FLAIR MR image.
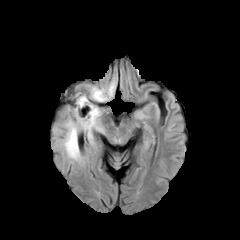
T1-weighted MR image.
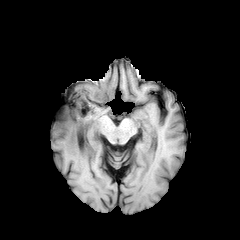
Post-contrast T1-weighted MRI.
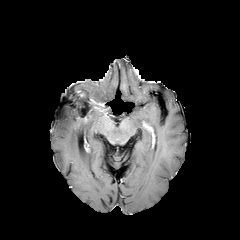
T2-weighted MR.
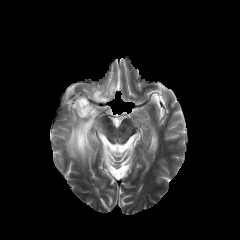
Brain. Image size 240x240.
<segmentation>
  <edema>box=[53, 76, 117, 163]</edema>
</segmentation>